FLAIR magnetic resonance.
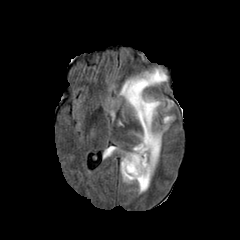
T1-weighted magnetic resonance.
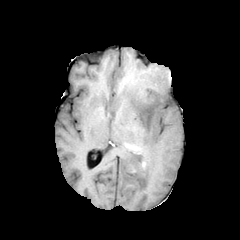
Post-contrast T1-weighted MR image.
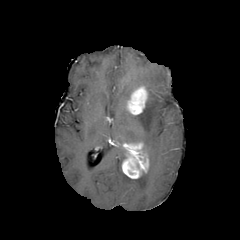
T2-weighted MR.
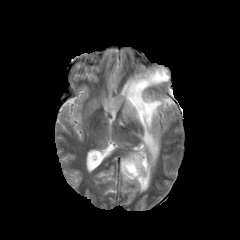
Head
2 enhancing tumor regions appear at left=122, top=146, right=147, bottom=178; left=128, top=86, right=146, bottom=114. 3 edema regions appear at left=120, top=94, right=173, bottom=191; left=119, top=68, right=167, bottom=104; left=163, top=116, right=173, bottom=123. The non-enhancing tumor core appears at left=136, top=145, right=145, bottom=162.